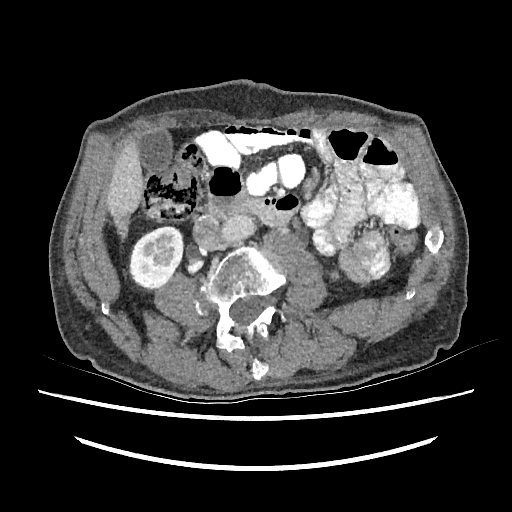

CT
Kidney = bbox=[130, 227, 182, 288].
Liver = bbox=[107, 143, 142, 228].
Liver lesion = bbox=[118, 210, 130, 234].